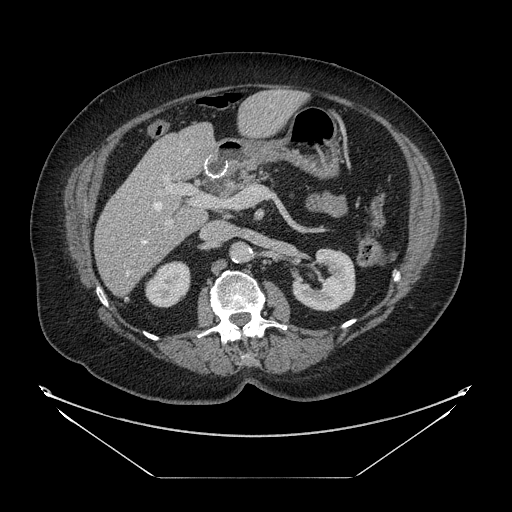 Computed tomography; 512x512

The pancreas is located at <box>221,167,266,196</box>.